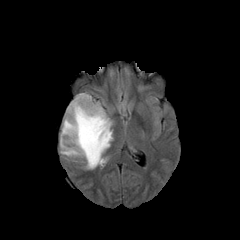
FLAIR MR.
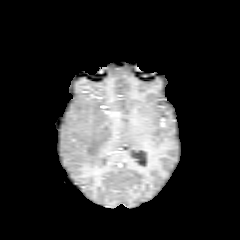
T1-weighted MR image of the same slice.
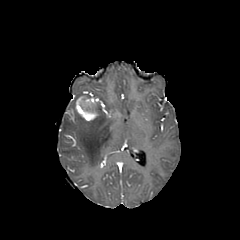
Post-contrast T1-weighted MR image of the same slice.
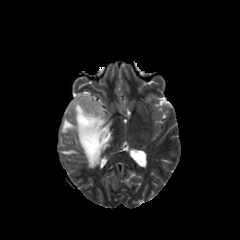
T2-weighted MR image of the same slice.
240x240 px, Head
<segmentation>
  <edema>[60, 93, 112, 168]</edema>
  <enhancing_tumor>[75, 96, 98, 120]</enhancing_tumor>
</segmentation>